Image width 360 mm, Slice 285/689, Computed tomography
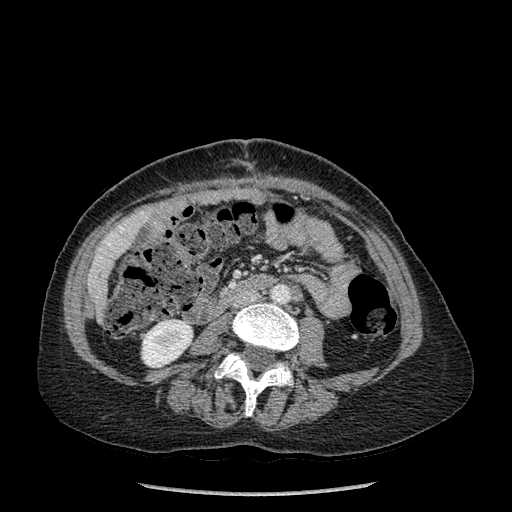

Bone = [215,353,292,415], [232,303,299,350].
Kidney = [142,320,192,367].
Liver = [87,208,152,324].